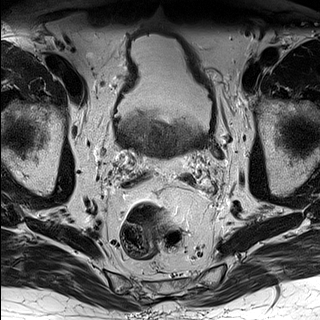
T2-weighted MR.
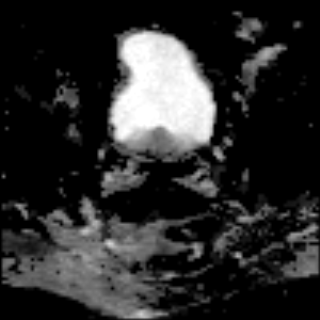
Same slice, ADC MR image.
Prostate.
prostate_transition_zone:
  - <bbox>128, 114, 192, 157</bbox>